Computed tomography
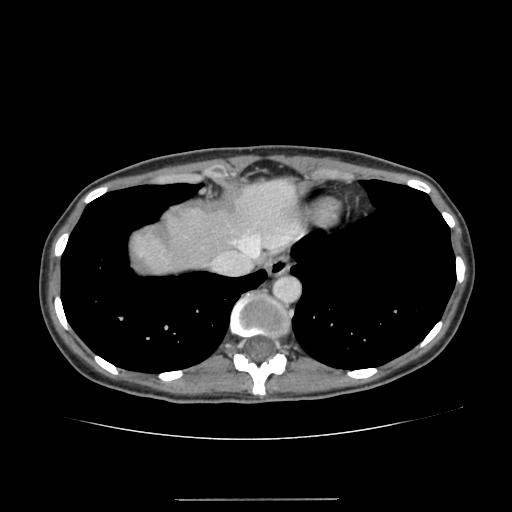

Liver — l=135, t=180, r=301, b=274.